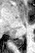
MR image; Hippocampus
Posterior hippocampus: bounding box <bbox>13, 37, 24, 47</bbox>.